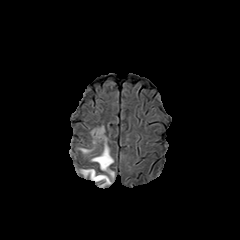
FLAIR MR image.
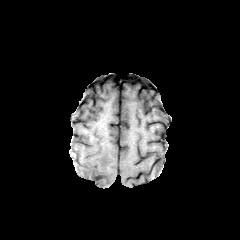
T1-weighted MRI.
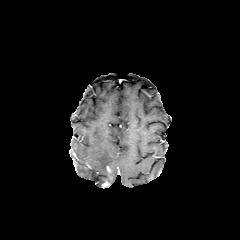
Same slice, post-contrast T1-weighted magnetic resonance.
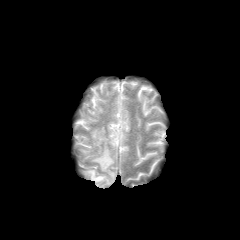
T2-weighted MRI.
Segmented structures:
• edema: left=94, top=128, right=106, bottom=139; left=80, top=144, right=114, bottom=187
• non-enhancing tumor core: left=100, top=176, right=110, bottom=186